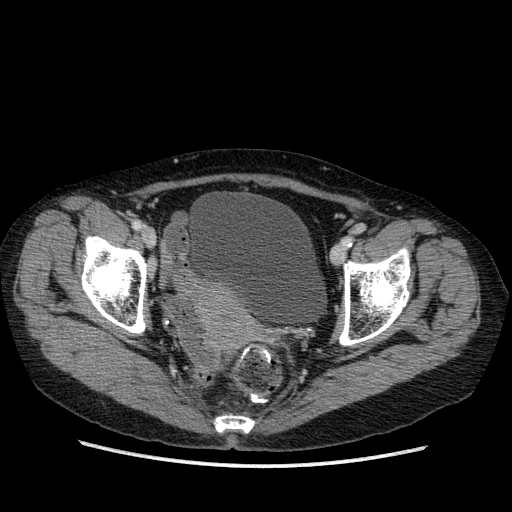

CT image, 512x512 px, Pelvis

urinary bladder: {"x1": 186, "y1": 190, "x2": 327, "y2": 324}